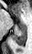 MRI | Medial temporal lobe | 32x54
The posterior hippocampus appears at x1=12, y1=29, x2=26, y2=46.